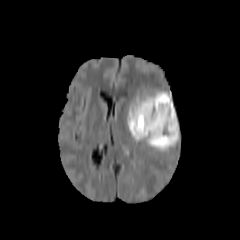
FLAIR MR.
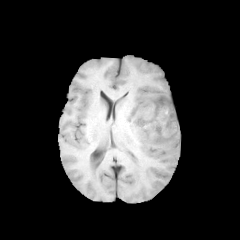
Same slice, T1-weighted MR.
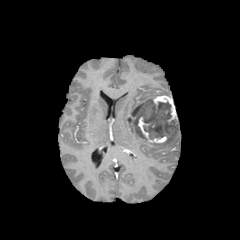
Post-contrast T1-weighted magnetic resonance.
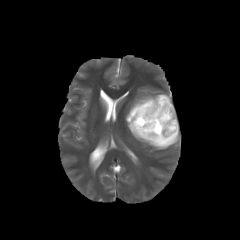
T2-weighted MRI of the same slice.
enhancing tumor: box(137, 116, 167, 143); box(152, 95, 177, 124) | edema: box(125, 86, 180, 150) | non-enhancing tumor core: box(131, 99, 177, 140)